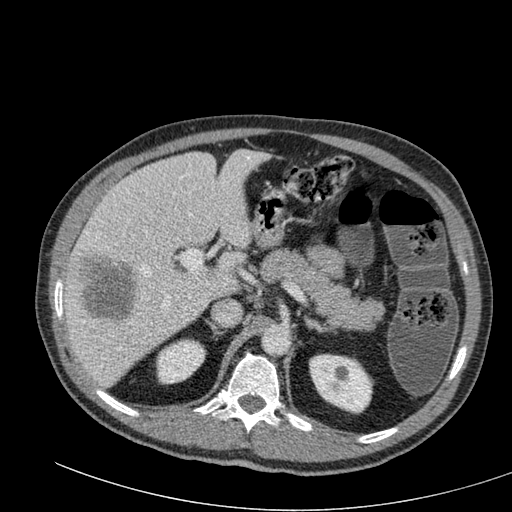
512x512 px; Computed tomography

Kidney — [158,340,203,382], [310,355,371,411].
Liver lesion — [83,259,136,322].
Liver — [235,266,246,278], [61,150,270,387].